CT slice | 512x512

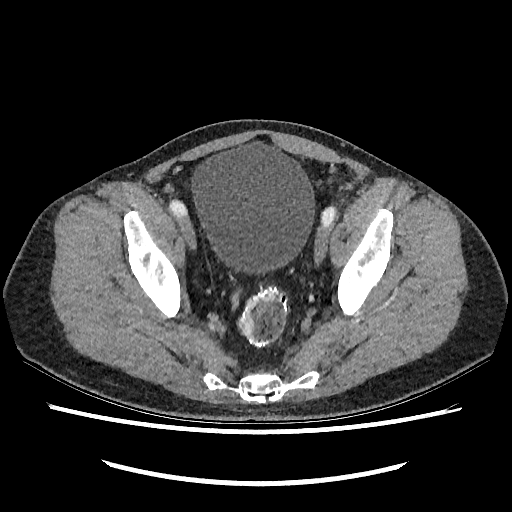

The urinary bladder lies within x1=191 y1=138 x2=314 y2=274.